512x512. Slice 6 of 41. CT. 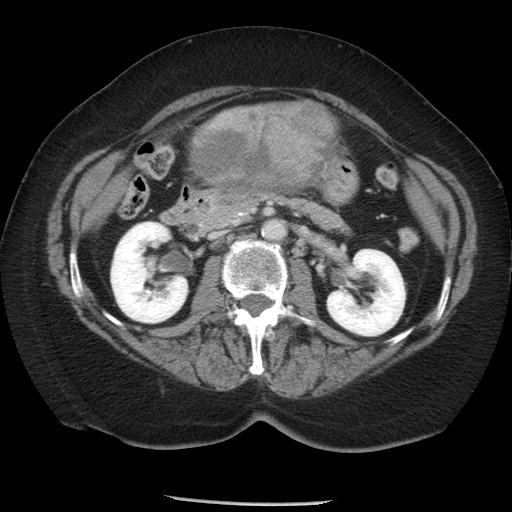
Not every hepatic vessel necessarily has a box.
Segmented structures:
* liver tumor: left=193, top=101, right=334, bottom=185